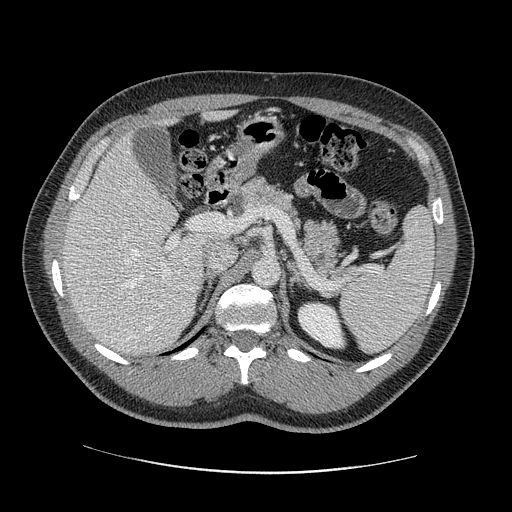 CT
{"pancreas": ["bbox=[227, 176, 344, 281]"], "pancreatic_tumor": ["bbox=[227, 193, 247, 216]"]}